Image size 240x240. Slice 69 of 155.
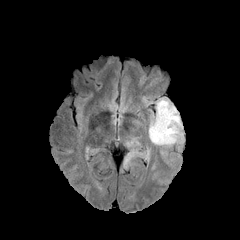
FLAIR MR.
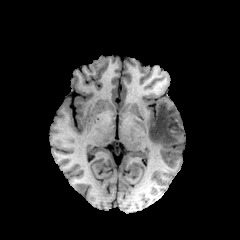
T1-weighted MRI of the same slice.
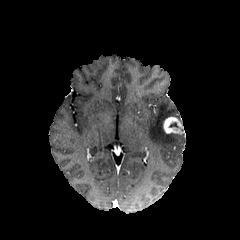
Post-contrast T1-weighted magnetic resonance.
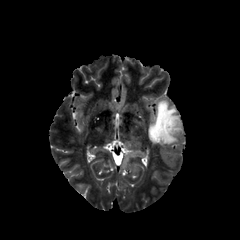
T2-weighted MR.
{"edema": ["bbox=[148, 99, 179, 144]", "bbox=[124, 137, 140, 155]"], "enhancing_tumor": ["bbox=[163, 117, 184, 134]"]}